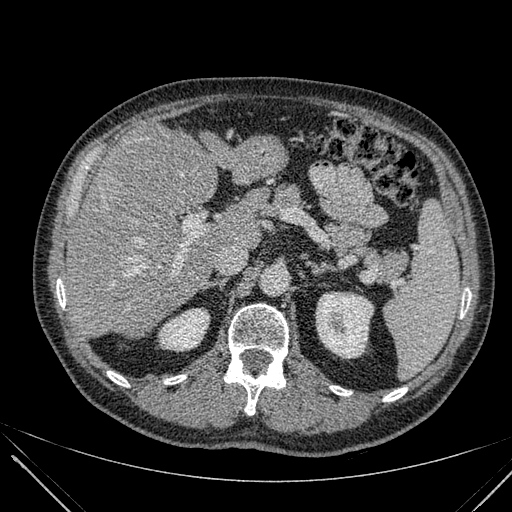
Abdomen | Computed tomography
2 kidney regions are located at (x1=316, y1=293, x2=372, y2=357), (x1=159, y1=309, x2=208, y2=350). 3 liver regions are located at (x1=205, y1=136, x2=274, y2=183), (x1=199, y1=131, x2=218, y2=137), (x1=65, y1=124, x2=262, y2=339).